240x240, Slice 75/155, Brain
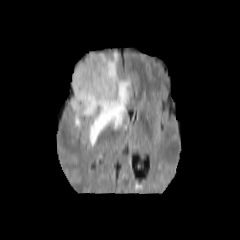
FLAIR MR image.
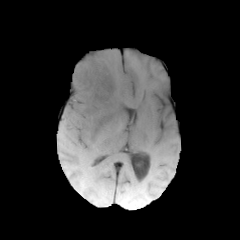
Same slice, T1-weighted MR image.
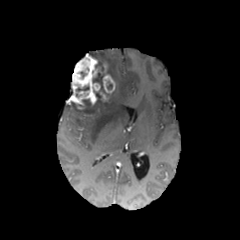
Post-contrast T1-weighted magnetic resonance of the same slice.
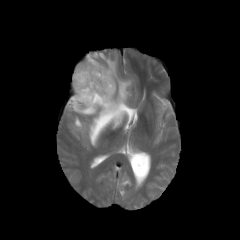
Same slice, T2-weighted MRI.
Edema — <bbox>74, 114, 81, 128</bbox>, <bbox>88, 51, 132, 146</bbox>.
Non-enhancing tumor core — <bbox>71, 92, 113, 114</bbox>, <bbox>89, 52, 107, 70</bbox>, <bbox>92, 72, 106, 93</bbox>.
Enhancing tumor — <bbox>68, 53, 115, 109</bbox>.